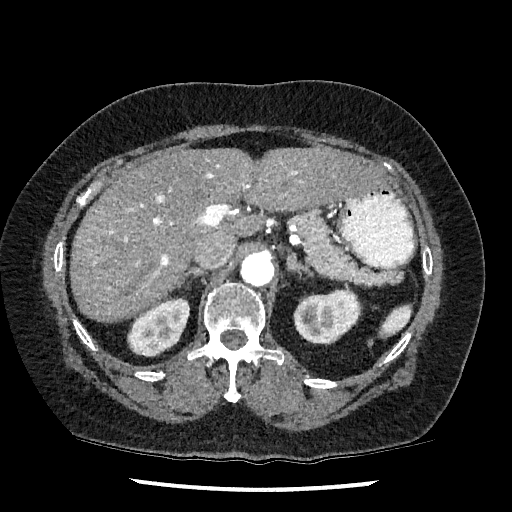
Computed tomography. 512x512 px. 2 kidney regions are bounded by {"x1": 128, "y1": 299, "x2": 189, "y2": 355}, {"x1": 294, "y1": 290, "x2": 359, "y2": 342}. The liver is located at {"x1": 70, "y1": 149, "x2": 384, "y2": 320}.